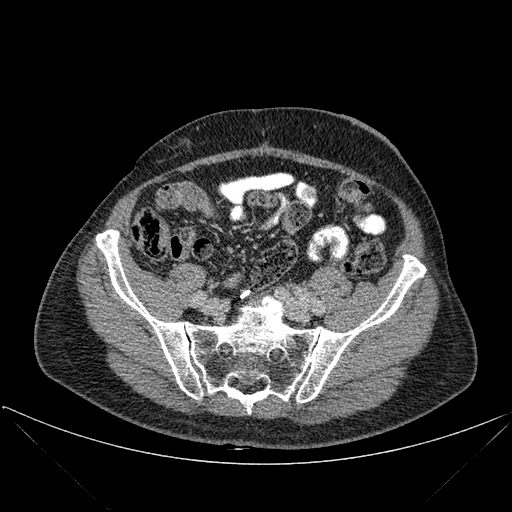 CT

{"bone": [{"x1": 96, "y1": 229, "x2": 425, "y2": 413}]}